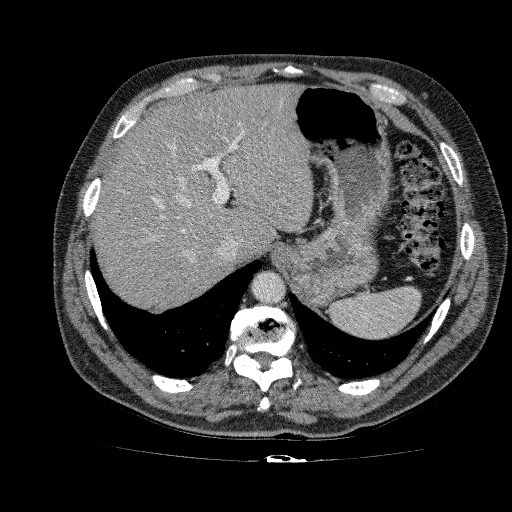
Computed tomography, Image size 512x512
Liver — rect(91, 83, 312, 312).